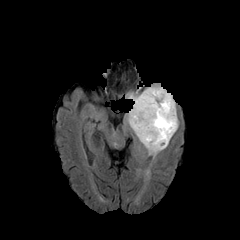
FLAIR MRI.
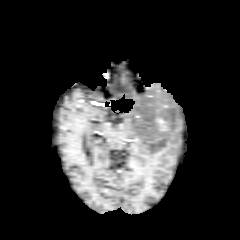
T1-weighted MR image of the same slice.
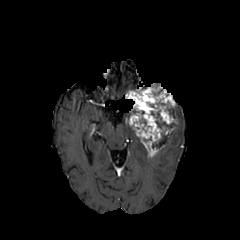
Post-contrast T1-weighted MRI of the same slice.
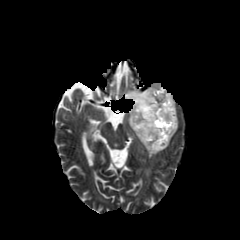
T2-weighted MRI of the same slice.
<segmentation>
  <non-enhancing_tumor_core>[x1=164, y1=106, x2=175, y2=117], [x1=151, y1=110, x2=175, y2=147]</non-enhancing_tumor_core>
  <edema>[x1=124, y1=111, x2=145, y2=148], [x1=152, y1=120, x2=179, y2=159]</edema>
  <enhancing_tumor>[x1=126, y1=86, x2=177, y2=154]</enhancing_tumor>
</segmentation>